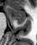

MRI, 37x45 px, Hippocampus
Anterior hippocampus at (x1=6, y1=5, x2=25, y2=19).
Posterior hippocampus at (x1=17, y1=20, x2=24, y2=24).